Abdomen | Slice 140 of 155 | CT slice | 512x512 px
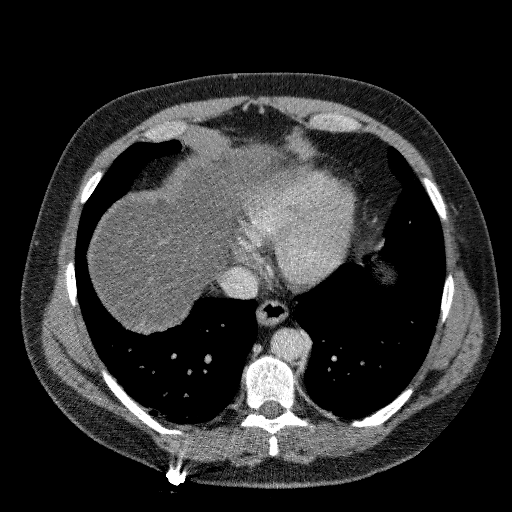 Segmented structures:
- liver: bbox=[89, 147, 279, 331]